Slice 90 of 130. Heart. Magnetic resonance.
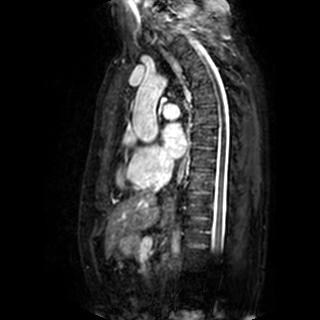
{
  "left_atrium": [
    "[x1=161, y1=123, x2=186, y2=158]"
  ]
}